Computed tomography; Slice 356/455 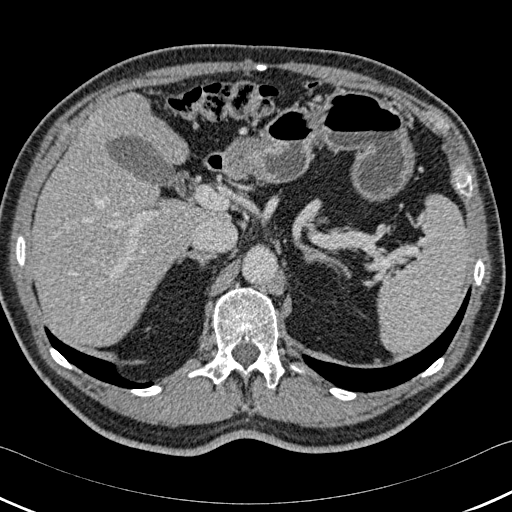 9 bone regions are located at [456, 173, 472, 196], [421, 358, 443, 376], [188, 288, 284, 388], [330, 388, 355, 400], [50, 348, 72, 368], [131, 386, 161, 396], [16, 236, 25, 266], [291, 365, 304, 372], [474, 259, 484, 285]. The liver is at [33, 93, 220, 345]. 3 lung regions appear at [44, 327, 55, 340], [302, 286, 471, 392], [55, 340, 153, 388].